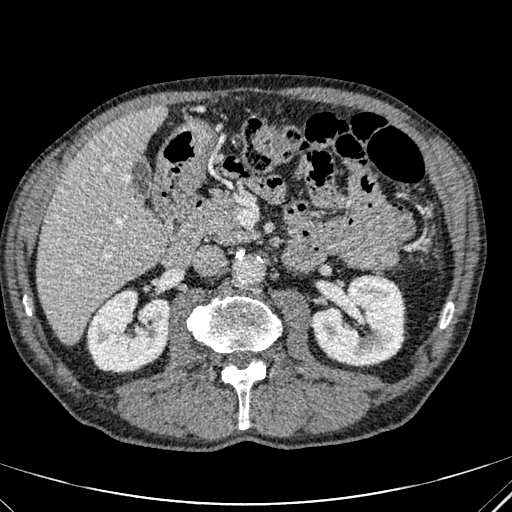

CT slice. Abdomen. 512x512.

Kidney = box=[88, 291, 168, 371]; box=[313, 277, 403, 364].
Liver = box=[37, 107, 165, 343].